Image size 240x240 | Brain
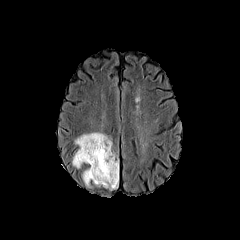
FLAIR MRI.
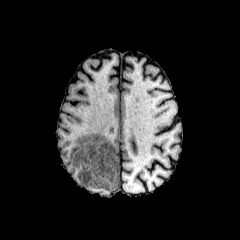
T1-weighted MRI.
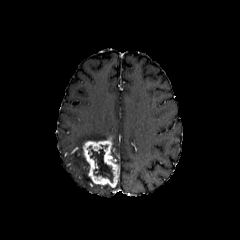
Same slice, post-contrast T1-weighted MR.
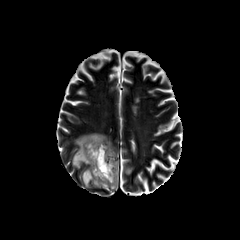
T2-weighted MR image.
Edema at (72, 133, 107, 169), (97, 177, 118, 190), (83, 169, 91, 187).
Non-enhancing tumor core at (90, 144, 113, 183).
Enhancing tumor at (83, 138, 119, 187).